FLAIR magnetic resonance.
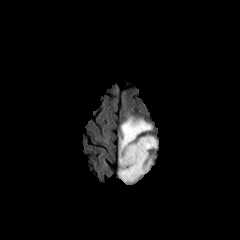
T1-weighted MRI.
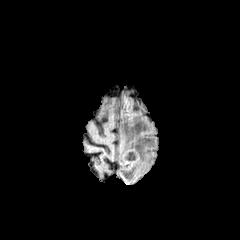
Post-contrast T1-weighted MR image.
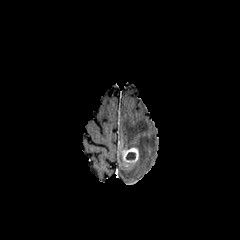
T2-weighted magnetic resonance.
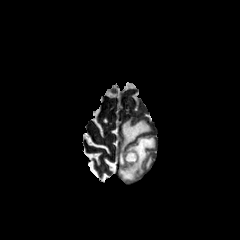
Brain.
Enhancing tumor: bounding box <bbox>121, 147, 138, 166</bbox>.
Non-enhancing tumor core: bounding box <bbox>125, 152, 135, 160</bbox>.
Edema: bounding box <bbox>119, 116, 155, 183</bbox>.